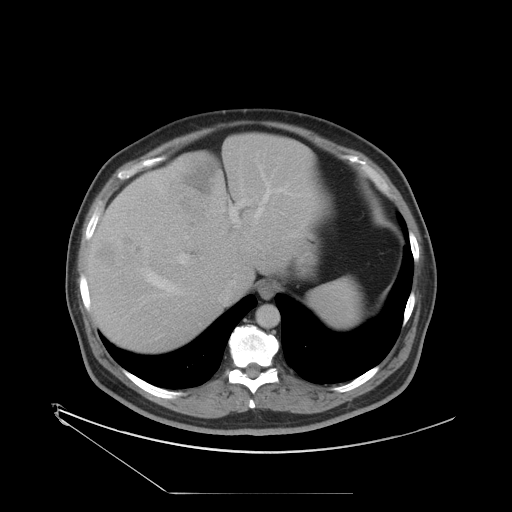
CT image
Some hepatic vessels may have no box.
- hepatic vessel: box=[141, 268, 178, 293]; box=[257, 151, 258, 156]; box=[229, 245, 230, 247]; box=[255, 165, 293, 223]; box=[230, 199, 250, 228]; box=[179, 254, 192, 263]
- liver tumor: box=[167, 154, 218, 233]; box=[96, 243, 119, 264]; box=[119, 235, 144, 255]